Slice 37/52. Image width 362 mm. CT slice. Image size 512x512.
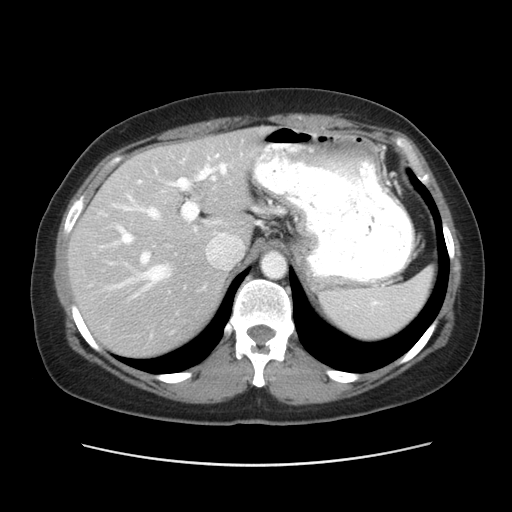

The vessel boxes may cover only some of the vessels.
Hepatic vessel at [112, 226, 131, 244], [182, 202, 197, 221], [140, 252, 149, 262], [168, 179, 188, 189], [142, 265, 169, 290], [182, 160, 183, 162], [196, 165, 215, 179], [218, 163, 225, 173], [138, 180, 140, 182], [115, 196, 158, 218], [208, 157, 209, 159], [155, 170, 156, 171].